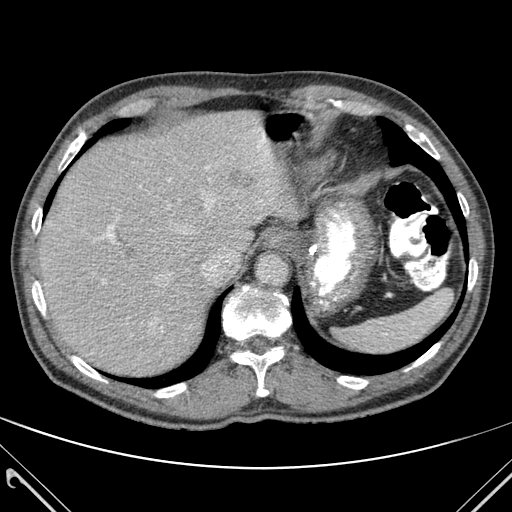
Computed tomography
Lung: bounding box 45, 187, 56, 211; 377, 117, 466, 251; 82, 118, 129, 152; 291, 287, 455, 374; 124, 292, 226, 388.
Bone: bounding box 232, 347, 283, 396; 32, 281, 45, 315; 72, 356, 105, 381; 337, 376, 367, 389; 155, 384, 185, 397; 59, 133, 85, 170; 458, 193, 468, 215; 32, 208, 41, 233; 223, 286, 290, 340; 406, 125, 439, 158; 411, 343, 439, 367; 468, 259, 477, 289.
Liver: bounding box 39, 111, 299, 376.
Liver lesion: bounding box 230, 169, 250, 188.